512x512, CT slice 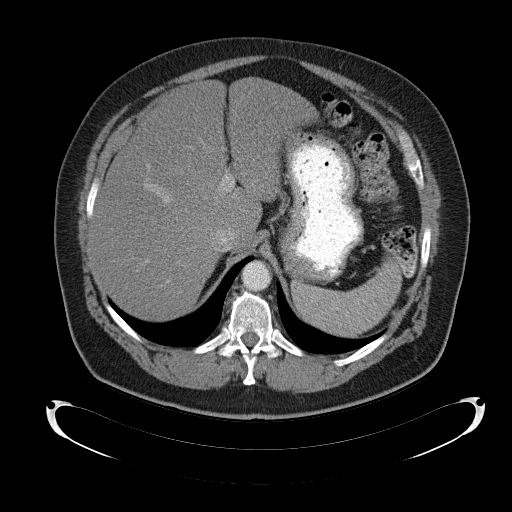
The spleen appears at 292:262:400:338.